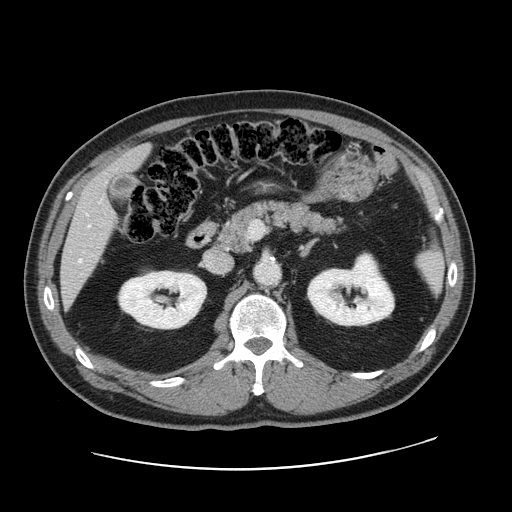 512x512 px. CT slice.
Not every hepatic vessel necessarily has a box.
Findings:
• hepatic vessel: (66, 300, 70, 302), (78, 258, 81, 261), (138, 145, 148, 149), (111, 210, 115, 217), (104, 181, 106, 183), (88, 224, 90, 226)